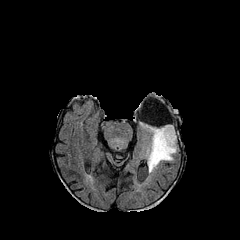
FLAIR magnetic resonance.
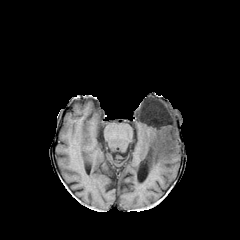
T1-weighted MR.
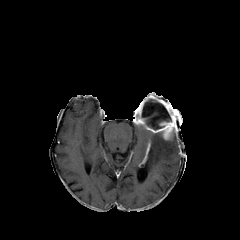
Post-contrast T1-weighted magnetic resonance.
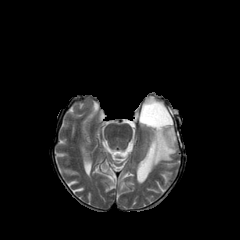
Same slice, T2-weighted MR.
Head
Non-enhancing tumor core — region(135, 98, 181, 141); region(146, 130, 164, 139); region(144, 94, 153, 101).
Edema — region(141, 130, 178, 173).
Enhancing tumor — region(134, 119, 175, 139).